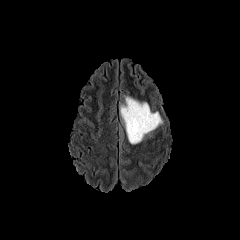
FLAIR MR image.
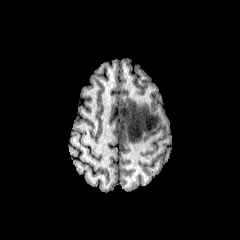
T1-weighted MR.
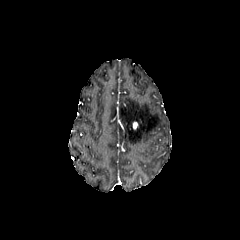
Post-contrast T1-weighted MR image.
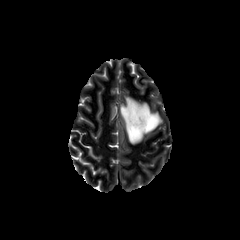
T2-weighted MR.
Brain
The edema appears at <bbox>120, 97, 160, 144</bbox>. The enhancing tumor is at <bbox>132, 120, 139, 130</bbox>.